Slice index 223; CT scan slice
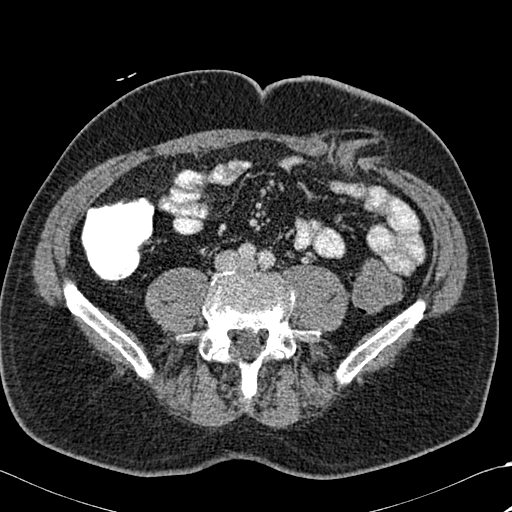
3 bone regions are bounded by 174:270:313:399, 336:301:424:383, 64:283:153:379.